FLAIR magnetic resonance.
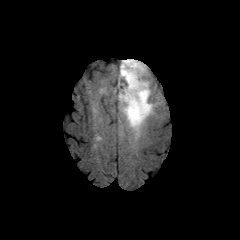
T1-weighted MRI.
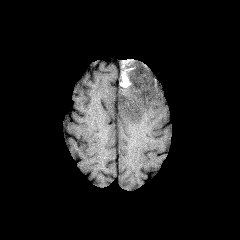
Post-contrast T1-weighted magnetic resonance.
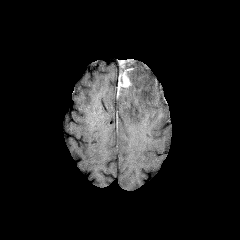
T2-weighted MR.
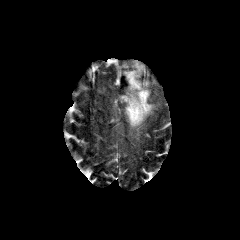
Image size 240x240
<segmentation>
  <edema>rect(117, 59, 158, 140)</edema>
  <non-enhancing_tumor_core>rect(119, 61, 134, 85)</non-enhancing_tumor_core>
  <enhancing_tumor>rect(117, 69, 131, 88)</enhancing_tumor>
</segmentation>